CT slice
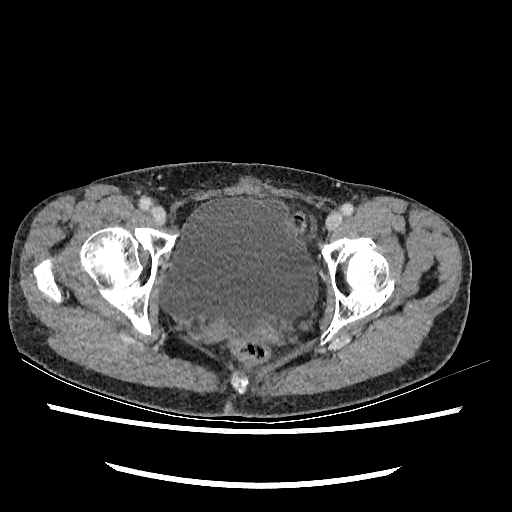

<segmentation>
  <urinary_bladder>158 195 317 338</urinary_bladder>
</segmentation>